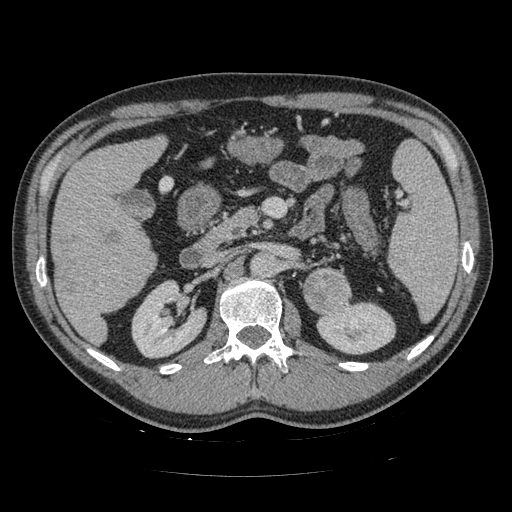 512x512 px, CT image
The pancreatic tumor lies within [x1=304, y1=268, x2=350, y2=314]. The pancreas is at [x1=221, y1=207, x2=257, y2=236].